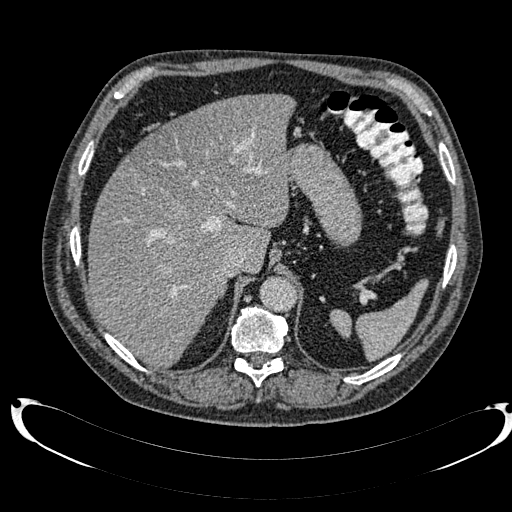
CT

liver_lesion:
  - (left=133, top=99, right=246, bottom=205)
liver:
  - (left=88, top=94, right=294, bottom=366)
  - (left=145, top=123, right=170, bottom=139)